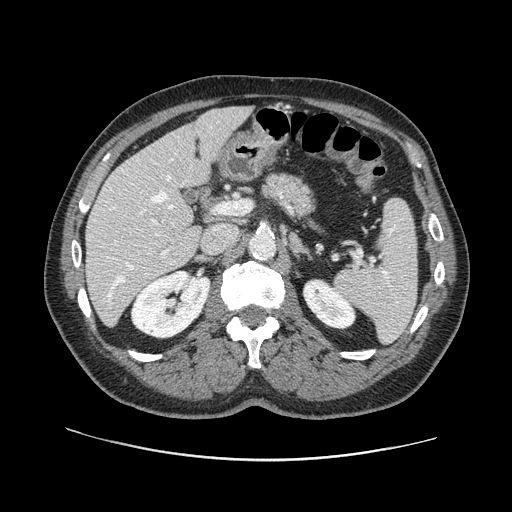

Computed tomography.
<segmentation>
  <pancreas>258 169 319 219</pancreas>
</segmentation>